Slice index 169, CT image, Field of view 500 mm wide, 3.27 mm slice spacing 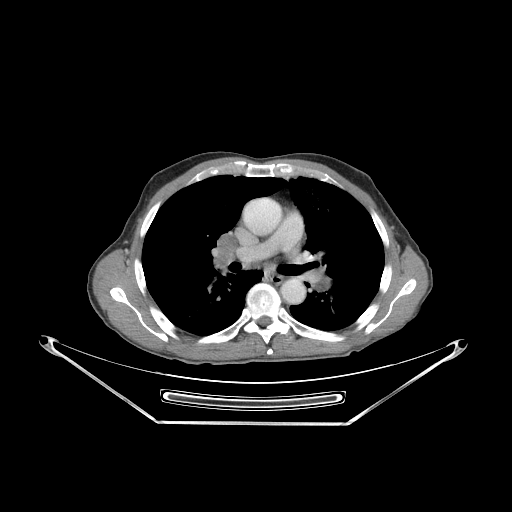
bone:
  - bbox=[199, 284, 299, 343]
  - bbox=[372, 212, 388, 245]
  - bbox=[304, 325, 355, 341]
  - bbox=[247, 164, 274, 176]
  - bbox=[365, 279, 415, 333]
  - bbox=[110, 287, 176, 341]
  - bbox=[357, 305, 377, 328]
  - bbox=[380, 266, 391, 292]
  - bbox=[135, 260, 145, 292]
  - bbox=[141, 203, 159, 235]
lung:
  - bbox=[142, 174, 384, 335]